Image size 512x512. Image width 479 mm. Slice index 25. CT.

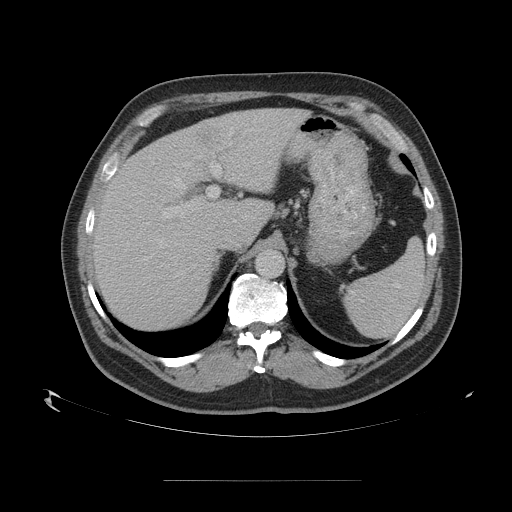 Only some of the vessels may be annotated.
* hepatic vessel: bbox=[213, 166, 220, 177]; bbox=[163, 201, 199, 217]; bbox=[194, 196, 203, 200]; bbox=[207, 186, 219, 198]
* liver tumor: bbox=[196, 129, 215, 144]